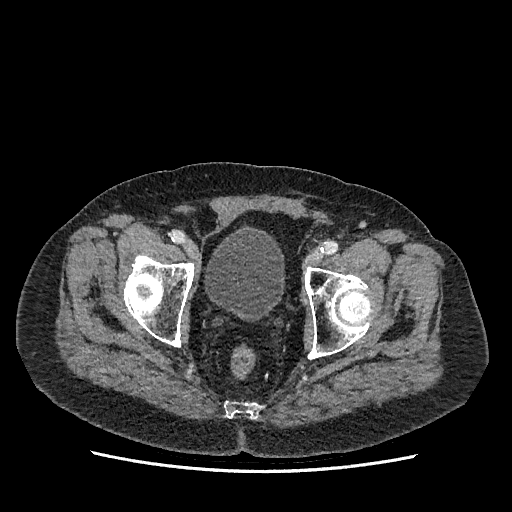
Pelvis; CT scan slice

<segmentation>
  <urinary_bladder>bbox(204, 230, 284, 320)</urinary_bladder>
</segmentation>